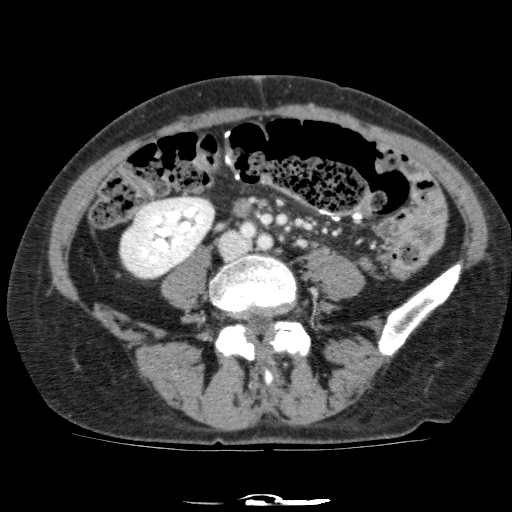 Abdomen, Computed tomography

The kidney lies within rect(121, 198, 213, 277).